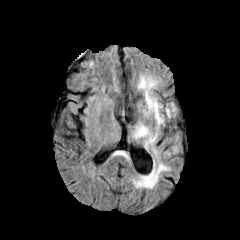
FLAIR magnetic resonance.
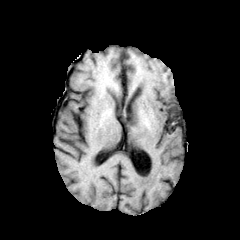
T1-weighted MRI.
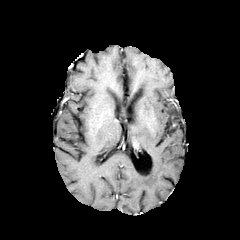
Same slice, post-contrast T1-weighted magnetic resonance.
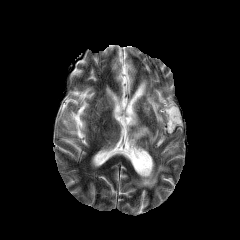
T2-weighted MR image.
Head
2 edema regions are located at [132,158,169,188], [131,76,177,159].